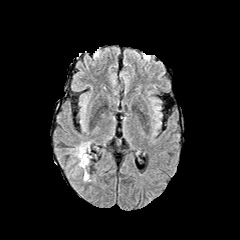
FLAIR MRI.
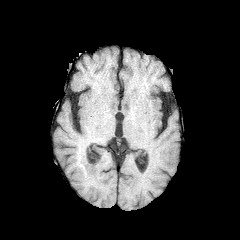
Same slice, T1-weighted magnetic resonance.
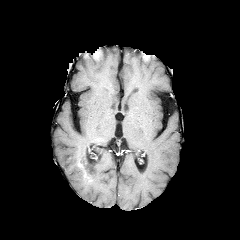
Post-contrast T1-weighted MR.
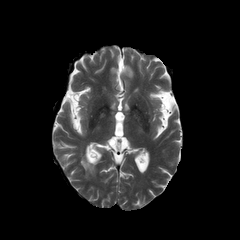
T2-weighted MRI of the same slice.
Brain
Findings:
• edema: region(75, 142, 92, 171)